Lower abdomen | CT image 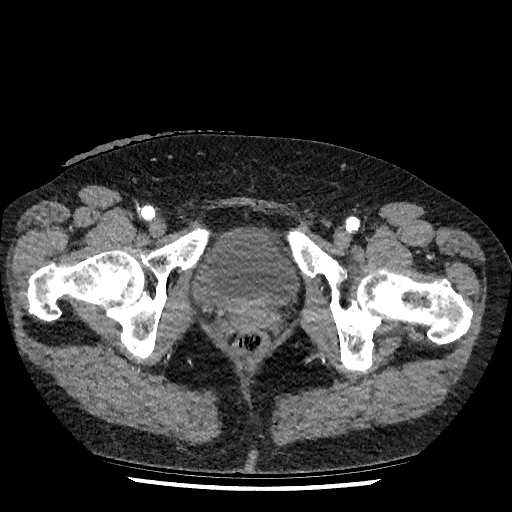

Urinary bladder at <box>196,227,296,314</box>.